Slice 81 of 155; Head
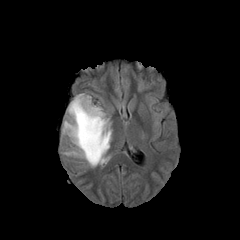
FLAIR MRI.
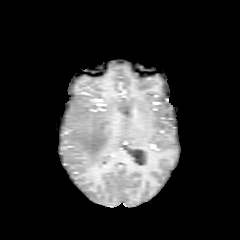
Same slice, T1-weighted MR.
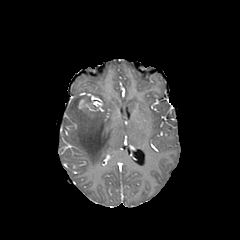
Same slice, post-contrast T1-weighted MR.
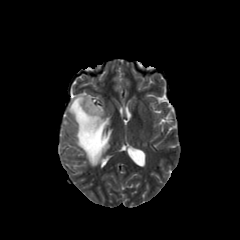
T2-weighted MR image.
The edema is located at box=[63, 94, 111, 166].